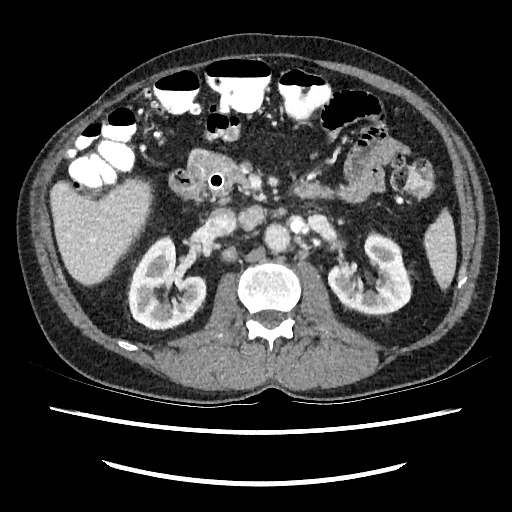 Liver, CT slice
Kidney = 129, 239, 205, 328; 328, 236, 410, 313.
Liver = 51, 180, 150, 282.